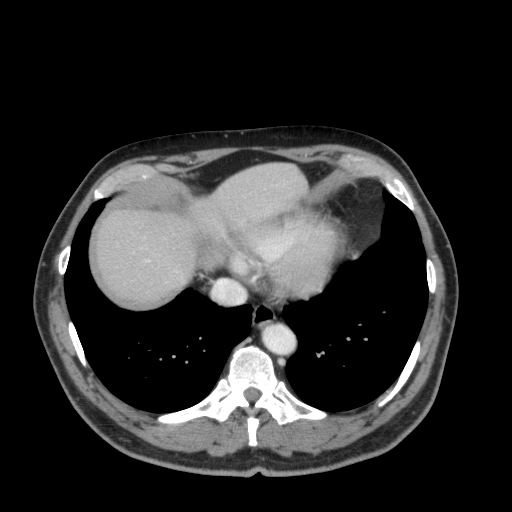 Computed tomography
2 liver regions are located at (x1=201, y1=164, x2=306, y2=234), (x1=94, y1=209, x2=193, y2=305).